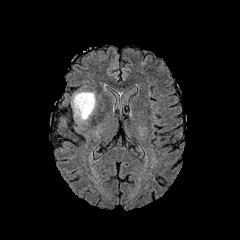
FLAIR magnetic resonance.
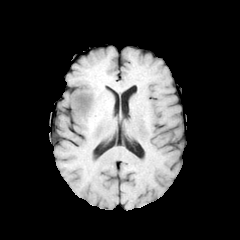
T1-weighted MR image of the same slice.
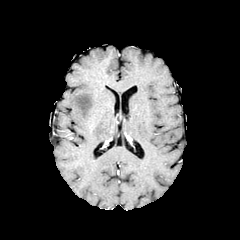
Post-contrast T1-weighted MR image.
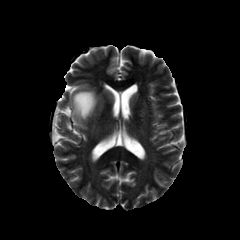
T2-weighted MR image.
Image size 240x240
The edema lies within 72,91,95,120.